Brain
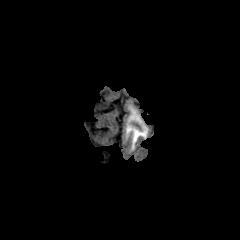
FLAIR MRI.
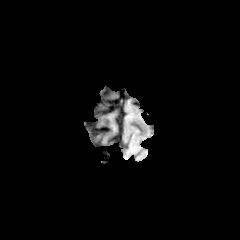
T1-weighted MR.
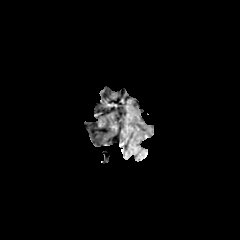
Same slice, post-contrast T1-weighted MRI.
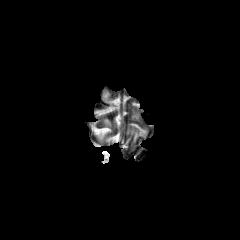
Same slice, T2-weighted MRI.
The edema is located at left=125, top=104, right=149, bottom=150.